Slice 60 of 155; Field of view 240x240 mm
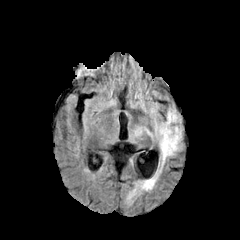
FLAIR magnetic resonance.
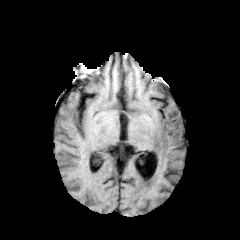
T1-weighted magnetic resonance of the same slice.
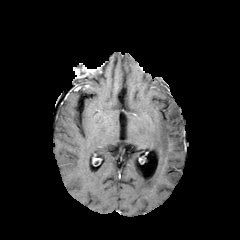
Post-contrast T1-weighted MR of the same slice.
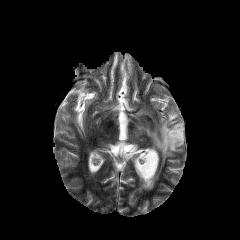
Same slice, T2-weighted MRI.
{
  "edema": [
    "box=[129, 106, 183, 202]"
  ]
}